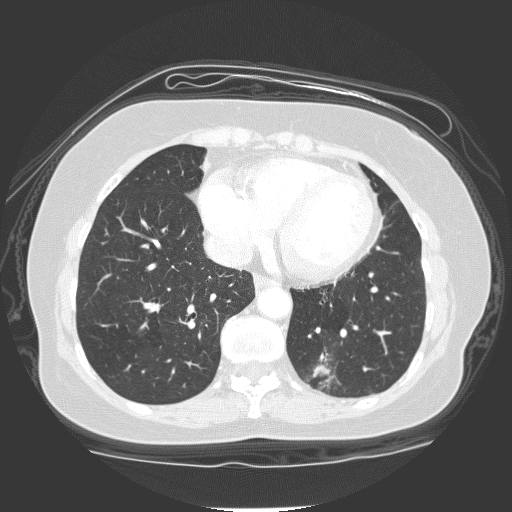
CT image; Image size 512x512; Chest
lung_tumor:
  - left=312, top=365, right=334, bottom=387